512x512 px. Computed tomography. Image width 370 mm. 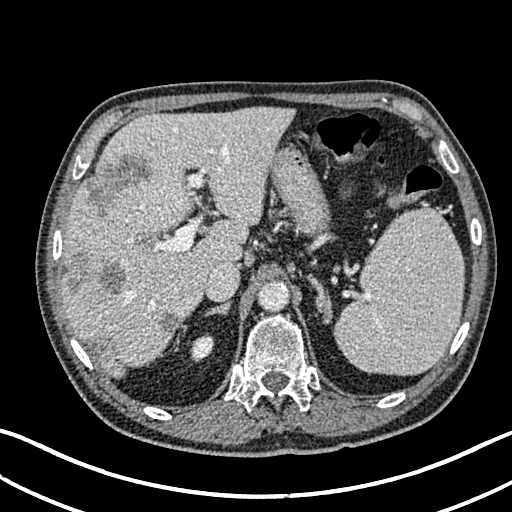
Segmented structures:
* kidney: l=193, t=337, r=212, b=359
* liver: l=64, t=107, r=294, b=376
* hepatic lesion: l=89, t=339, r=102, b=352; l=98, t=258, r=127, b=294; l=86, t=153, r=151, b=216; l=158, t=313, r=178, b=332; l=66, t=252, r=89, b=294